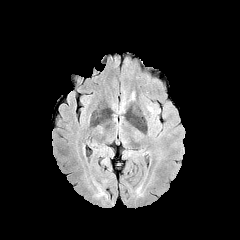
FLAIR MR image.
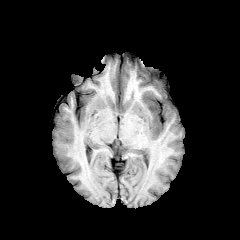
T1-weighted magnetic resonance of the same slice.
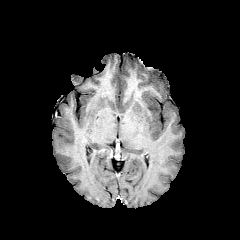
Post-contrast T1-weighted MRI of the same slice.
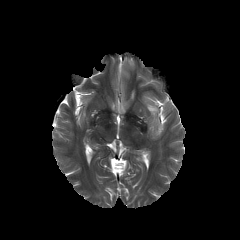
T2-weighted MR image of the same slice.
Edema at (left=150, top=106, right=157, bottom=113).